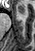

MRI; Medial temporal lobe
Anterior hippocampus at [17,6,24,13].